FLAIR magnetic resonance.
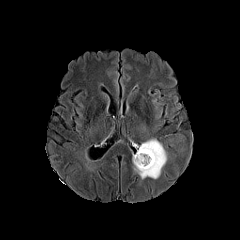
T1-weighted MRI.
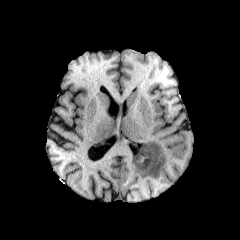
Post-contrast T1-weighted magnetic resonance.
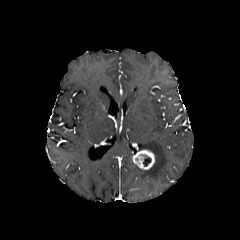
T2-weighted MR image.
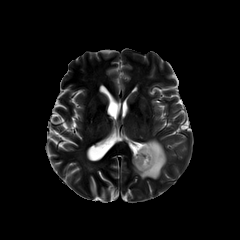
Head; 240x240
{
  "non-enhancing_tumor_core": [
    "rect(143, 155, 151, 166)"
  ],
  "enhancing_tumor": [
    "rect(133, 150, 154, 169)"
  ],
  "edema": [
    "rect(134, 140, 166, 179)"
  ]
}